512x512 px; Slice 138 of 247; CT; Abdomen
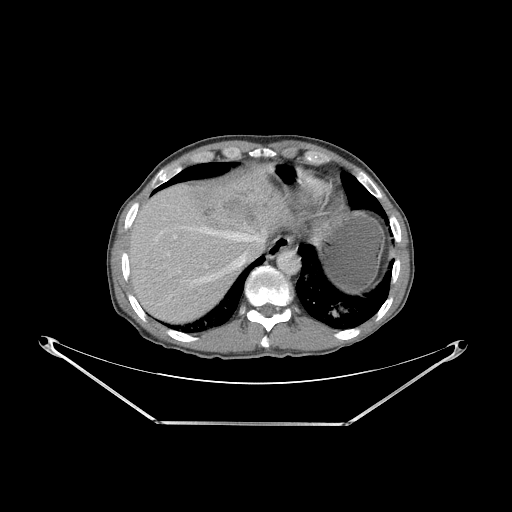 liver lesion: 227,200,239,211; 247,205,255,216 | lung: 343,174,383,217; 160,162,235,189; 179,260,261,332; 295,255,388,328 | bone: 360,175,381,197; 168,330,197,341; 129,295,145,320; 125,203,137,228; 392,260,399,282; 335,329,359,339; 122,253,129,280; 377,298,392,320; 390,217,400,241; 261,337,268,346; 246,266,291,331; 156,172,167,182 | liver: 131,163,290,323